CT scan slice; Slice 475/841; Image width 378 mm 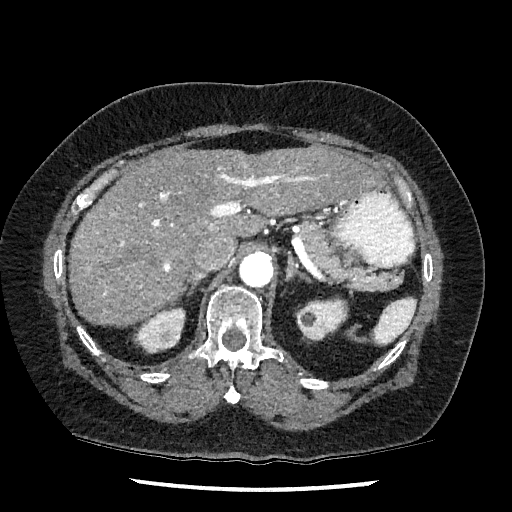
Annotated regions:
* liver: [69,147,387,324]
* kidney: [305,300,346,339], [137,309,184,352]